Slice 111 of 266, Computed tomography
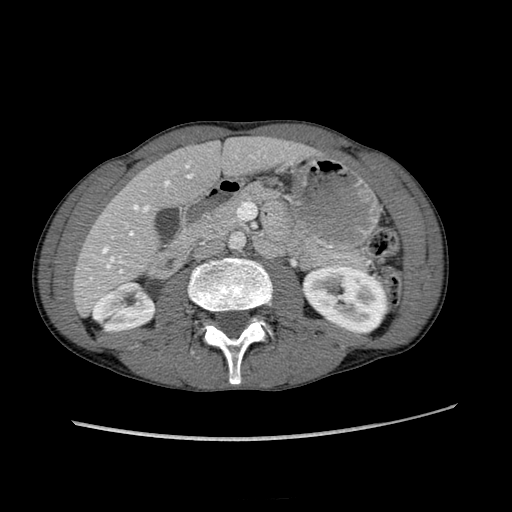 kidney:
  - 93,283,153,330
  - 304,266,385,331
liver:
  - 74,136,313,310